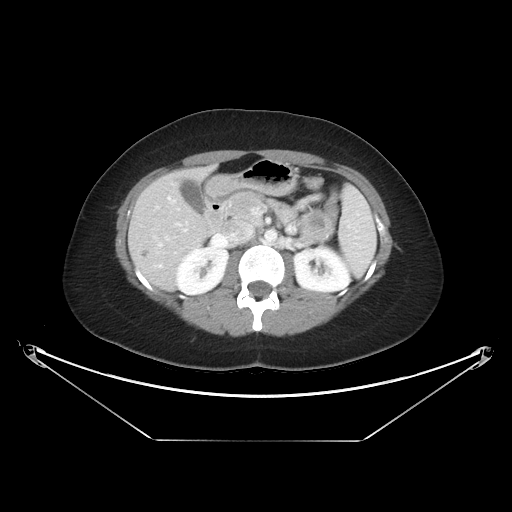 Abdomen; CT; 512x512 px

Findings:
• pancreatic tumor: 300, 210, 332, 241
• pancreas: 299, 219, 333, 243; 267, 202, 294, 222; 225, 191, 264, 221